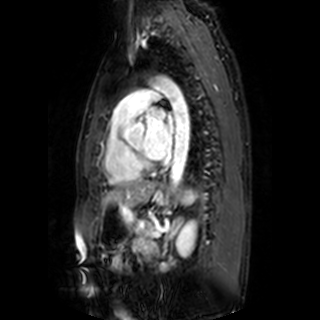
MR image. <segmentation>
  <left_atrium>(x1=142, y1=107, x2=175, y2=159)</left_atrium>
</segmentation>